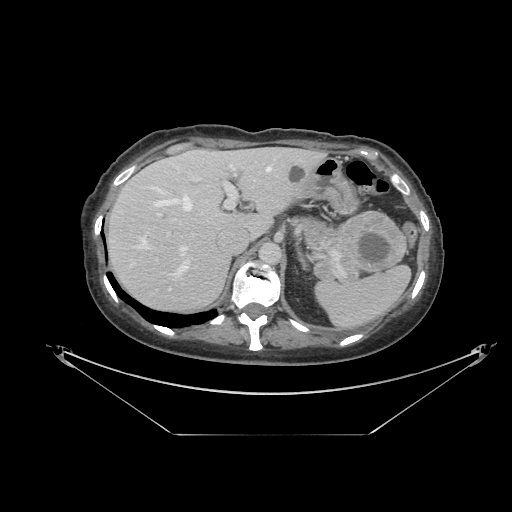
CT
The pancreatic tumor lies within [x1=335, y1=210, x2=406, y2=280]. The pancreas appears at [x1=294, y1=216, x2=353, y2=280].